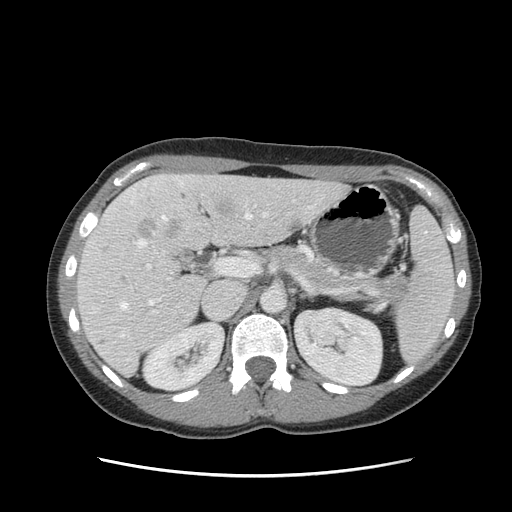
Image size 512x512; CT image
Segmented structures:
• pancreatic tumor: 377,276,410,302
• pancreas: 266,245,382,303